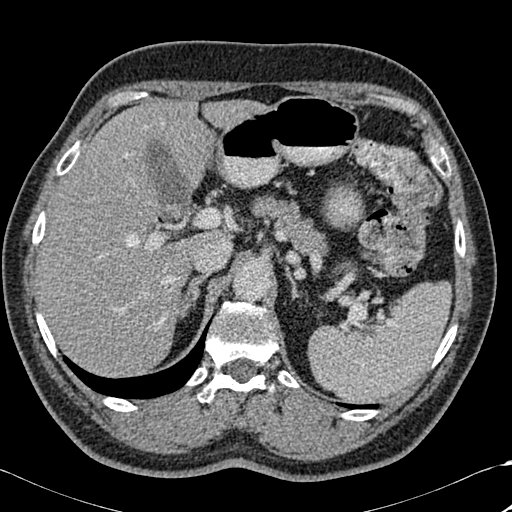 512x512; Computed tomography

{
  "liver": [
    "208,101,255,127",
    "41,102,212,377"
  ],
  "lung": [
    "63,320,210,398",
    "338,403,378,408"
  ],
  "bone": [
    "433,326,456,366",
    "455,222,465,256",
    "70,142,79,154",
    "33,212,45,243",
    "342,410,376,420",
    "278,371,298,387",
    "199,302,277,402",
    "187,367,206,385",
    "37,314,55,354",
    "104,397,136,411"
  ]
}